CT slice, Slice 33/86 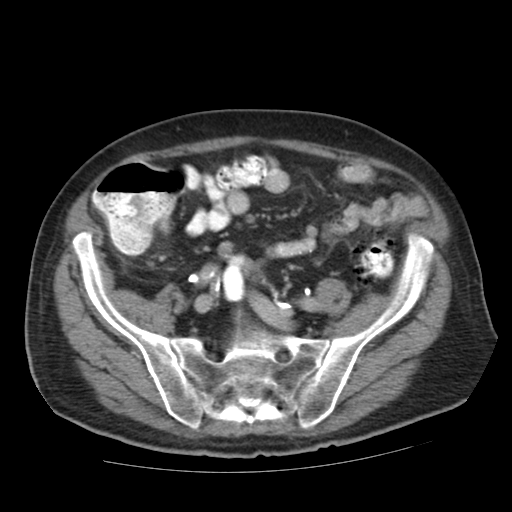 Segmented structures:
- colon tumor: [x1=130, y1=195, x2=142, y2=210]